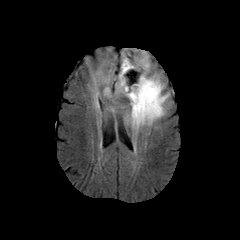
FLAIR MR image.
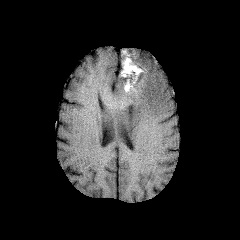
Same slice, T1-weighted magnetic resonance.
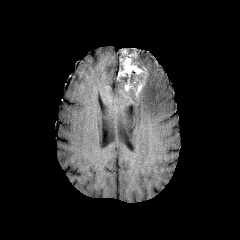
Post-contrast T1-weighted MR image.
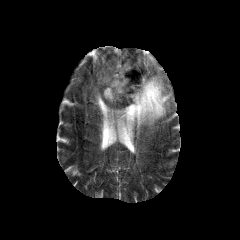
T2-weighted magnetic resonance of the same slice.
Enhancing tumor at x1=117, y1=58, x2=141, y2=79.
Non-enhancing tumor core at x1=118, y1=53, x2=146, y2=119.
Edema at x1=101, y1=74, x2=133, y2=105; x1=122, y1=52, x2=171, y2=147.